Abdomen. CT slice.

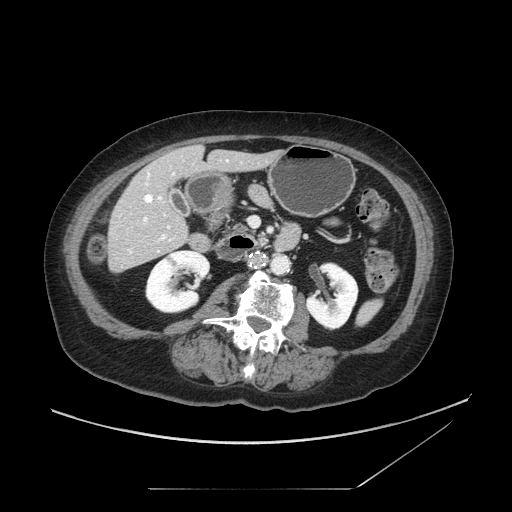
Segmented structures:
• pancreas: box(232, 225, 246, 232)